Computed tomography.

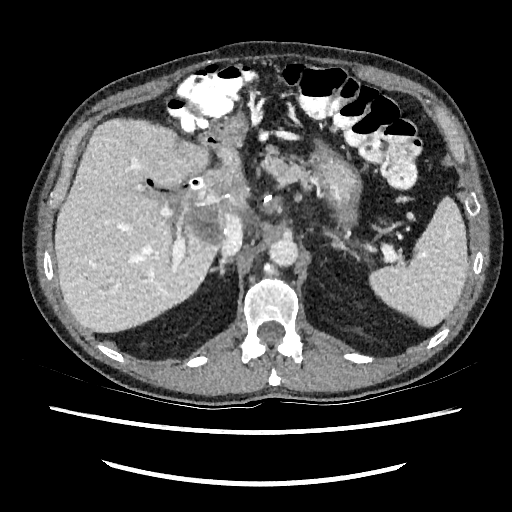
• focal liver lesion: <box>169,167,246,244</box>
• liver: <box>241,202,250,223</box>, <box>54,119,245,330</box>